CT image | Slice 122 of 164 | Field of view 422 mm wide, 1.50 mm slice spacing

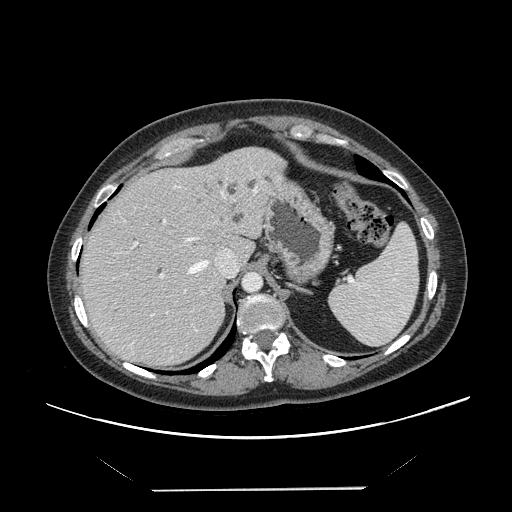

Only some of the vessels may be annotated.
Hepatic vessel: bounding box bbox(185, 237, 198, 242); bbox(162, 219, 165, 224); bbox(187, 249, 237, 276); bbox(151, 314, 153, 315); bbox(132, 242, 136, 246); bbox(220, 191, 229, 198); bbox(160, 275, 163, 278); bbox(230, 198, 234, 200); bbox(248, 175, 252, 175); bbox(252, 175, 263, 195).